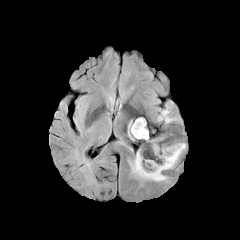
FLAIR magnetic resonance.
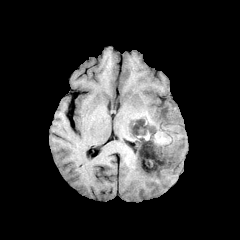
Same slice, T1-weighted MRI.
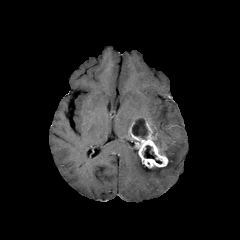
Post-contrast T1-weighted MRI.
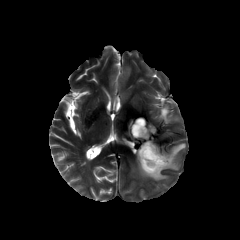
Same slice, T2-weighted MR.
Head
Edema: bounding box box=[157, 104, 178, 123]; box=[129, 143, 185, 181].
Non-enhancing tumor core: bounding box box=[144, 145, 162, 164]; box=[132, 117, 149, 139]; box=[142, 164, 163, 171].
Enhancing tumor: bounding box box=[128, 122, 167, 167].